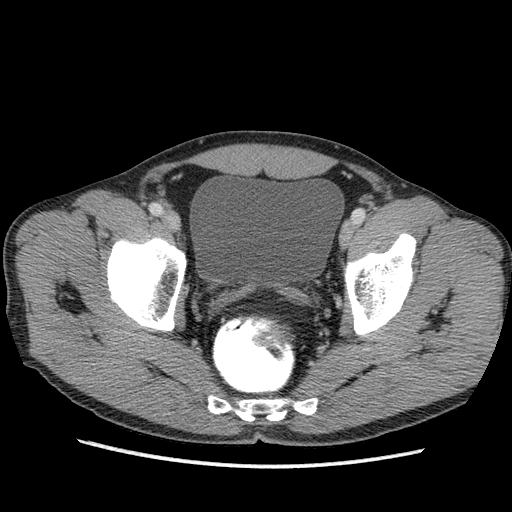 CT slice. Image size 512x512.

Segmented structures:
- urinary bladder: [190, 174, 343, 288]